Slice 503 of 685. CT image.
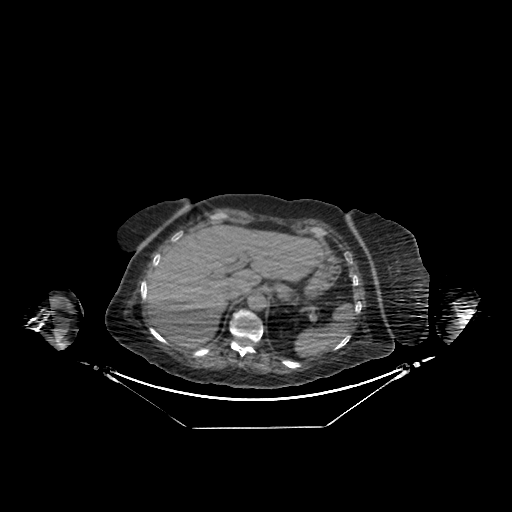
The liver is at box(145, 223, 321, 349).